FLAIR MR.
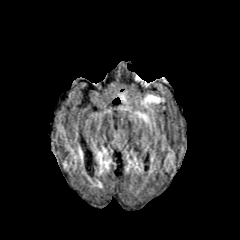
T1-weighted MR.
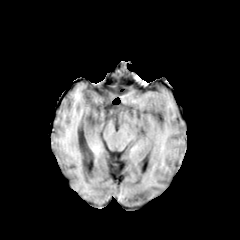
Post-contrast T1-weighted magnetic resonance.
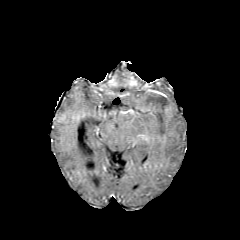
T2-weighted MRI.
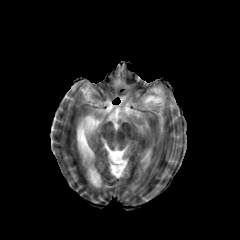
240x240 | Head
edema: (x1=144, y1=95, x2=160, y2=104)